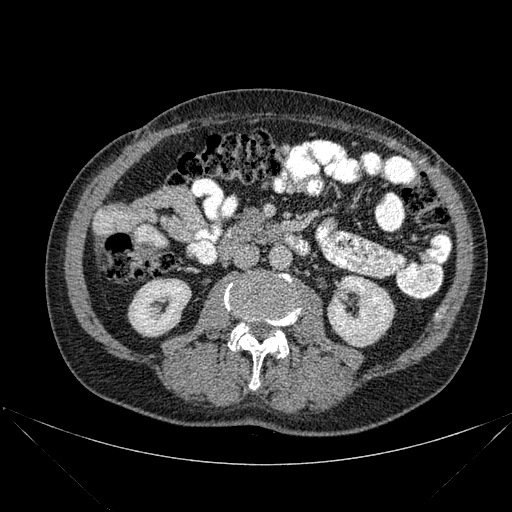 Computed tomography
{
  "bone": [
    "<bbox>224, 274, 299, 389</bbox>"
  ],
  "kidney": [
    "<bbox>328, 276, 393, 346</bbox>",
    "<bbox>129, 279, 190, 336</bbox>"
  ]
}